CT image. 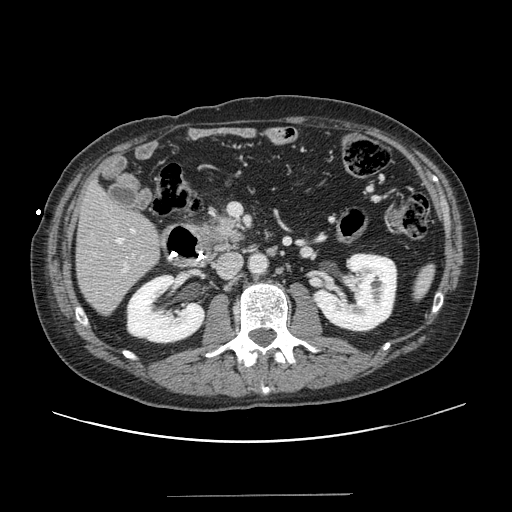

The pancreatic tumor is located at rect(201, 225, 223, 248). The pancreas appears at rect(195, 215, 246, 253).